Image size 512x512 | Computed tomography | Abdomen | Slice index 47 | Field of view 409 mm wide, 5.00 mm slice spacing

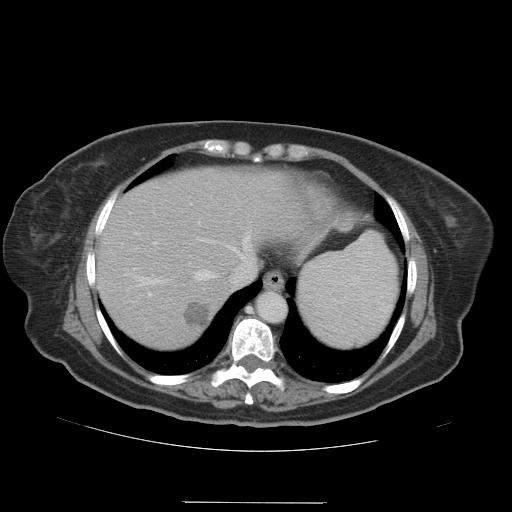

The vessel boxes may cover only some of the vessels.
{
  "hepatic_vessel": [
    "(195, 270, 218, 279)",
    "(153, 243, 156, 244)",
    "(132, 275, 159, 285)",
    "(242, 233, 252, 251)",
    "(229, 246, 238, 253)",
    "(201, 239, 205, 240)"
  ]
}